FLAIR MR.
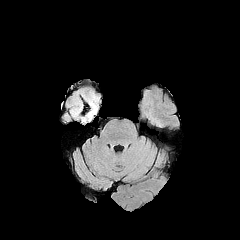
T1-weighted MRI.
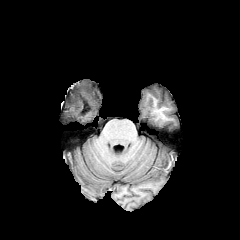
Post-contrast T1-weighted magnetic resonance.
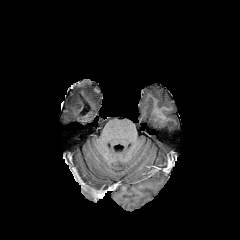
T2-weighted MR image.
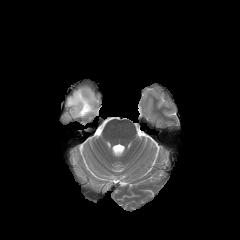
240x240.
edema:
  - 67, 89, 99, 122
non-enhancing_tumor_core:
  - 76, 92, 83, 102